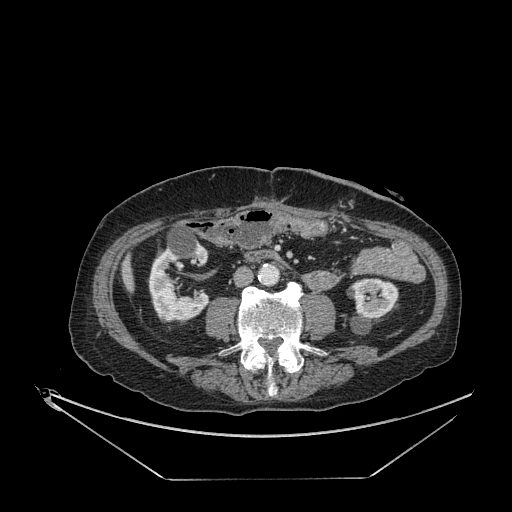 CT
The liver is bounded by {"x1": 125, "y1": 256, "x2": 132, "y2": 292}. 3 kidney regions are bounded by {"x1": 149, "y1": 248, "x2": 208, "y2": 319}, {"x1": 351, "y1": 279, "x2": 397, "y2": 318}, {"x1": 195, "y1": 244, "x2": 207, "y2": 264}.